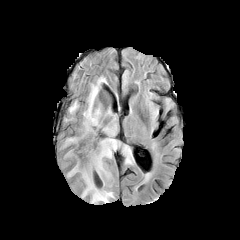
FLAIR magnetic resonance.
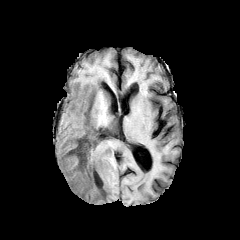
Same slice, T1-weighted MR image.
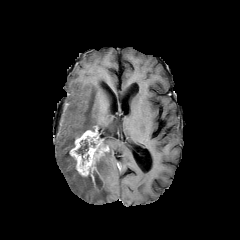
Post-contrast T1-weighted MR image of the same slice.
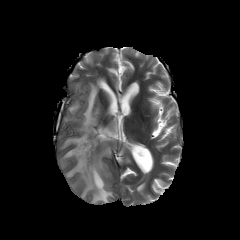
T2-weighted MR.
enhancing tumor: 69, 128, 108, 176 | edema: 67, 77, 121, 203; 64, 101, 79, 122; 63, 135, 76, 149 | non-enhancing tumor core: 74, 138, 101, 163; 68, 150, 77, 167